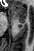

MRI slice, Hippocampus

posterior_hippocampus:
  - <box>18,25,21,27</box>
  - <box>20,22,24,23</box>
anterior_hippocampus:
  - <box>13,5,26,21</box>